Abdomen. Slice index 95. CT slice. 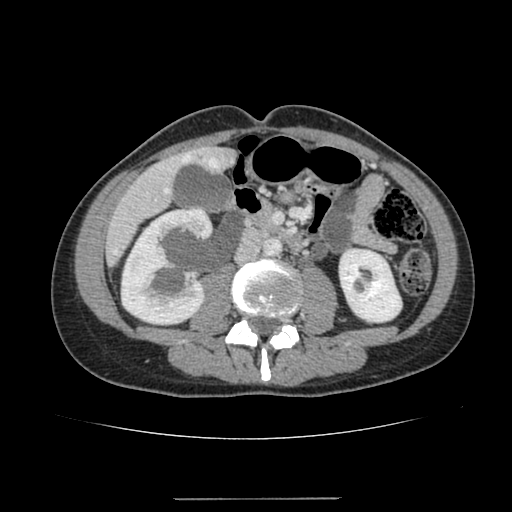

liver: 106,146,235,266 | kidney: 339,249,401,321; 121,209,211,323